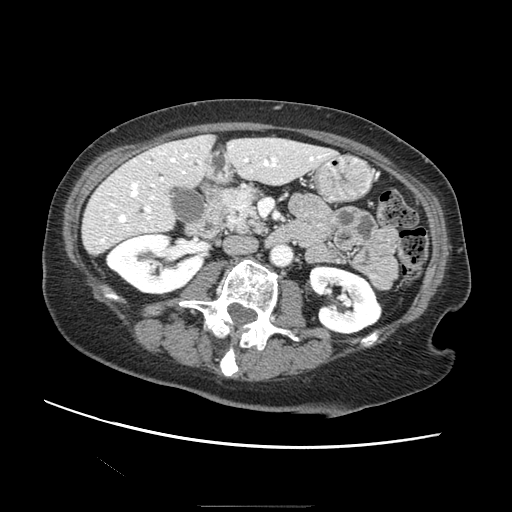 512x512 px, CT
The pancreas is bounded by x1=221, y1=187, x2=266, y2=234. The pancreatic tumor is located at x1=230, y1=190, x2=250, y2=216.